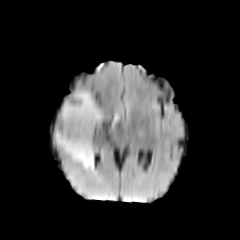
FLAIR MRI.
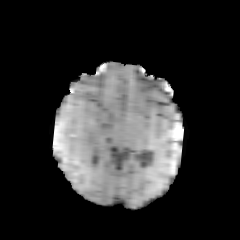
Same slice, T1-weighted magnetic resonance.
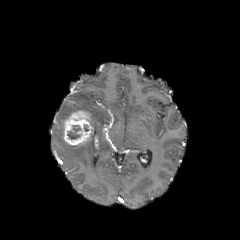
Post-contrast T1-weighted MR.
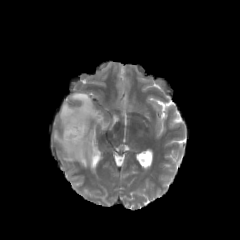
T2-weighted MR.
Enhancing tumor: bounding box x1=62, y1=110, x2=94, y2=145.
Non-enhancing tumor core: bounding box x1=67, y1=125, x2=81, y2=140.
Edema: bounding box x1=53, y1=92, x2=103, y2=169.